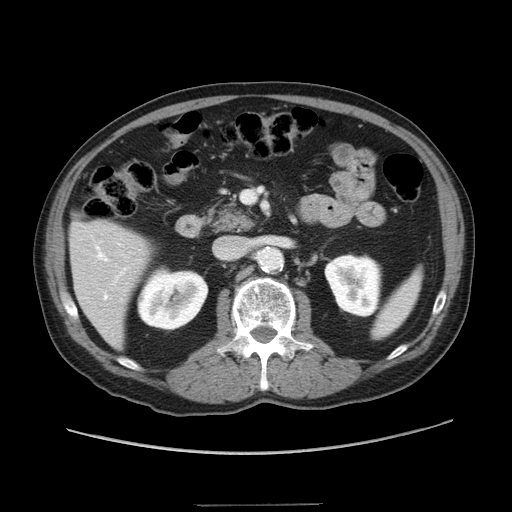
CT, Abdomen
Segmented structures:
• pancreas: 209, 206, 252, 231